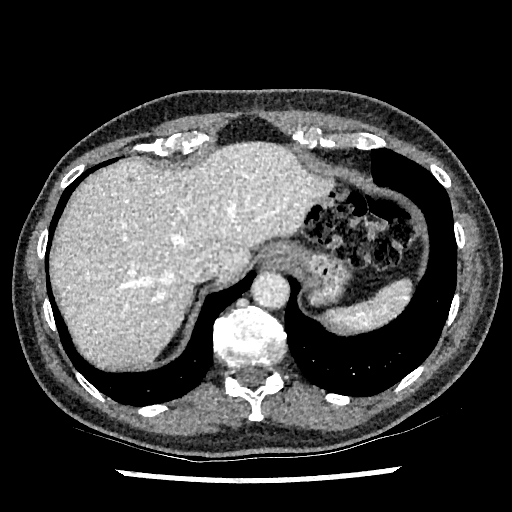 CT slice
{
  "liver": [
    "[x1=51, y1=141, x2=332, y2=368]"
  ],
  "hepatic_lesion": [
    "[x1=126, y1=176, x2=134, y2=182]"
  ]
}